Image size 512x512 | CT image | Abdomen | Slice 25 of 95 | Image width 399 mm

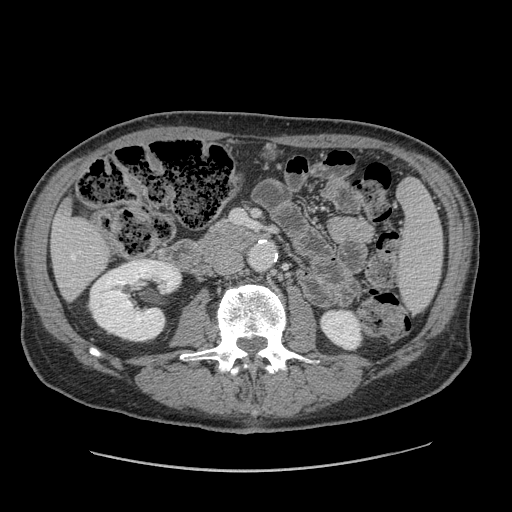

Findings:
* pancreas: bbox=[210, 223, 240, 236]